240x240; Brain; Field of view 240x240 mm; Slice 90/155
FLAIR MR image.
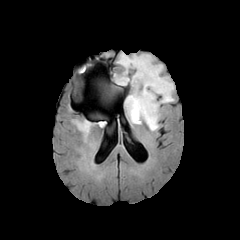
T1-weighted magnetic resonance.
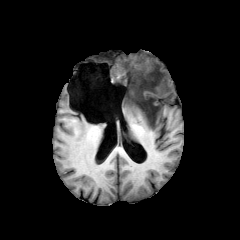
Post-contrast T1-weighted MRI.
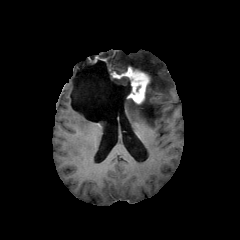
T2-weighted MRI.
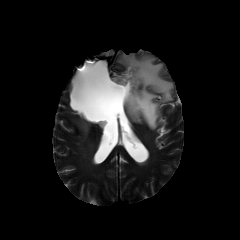
Edema at bbox=[118, 55, 174, 130]; bbox=[112, 78, 126, 85].
Enhancing tumor at bbox=[114, 67, 149, 103].
Non-enhancing tumor core at bbox=[114, 76, 131, 94]; bbox=[136, 74, 155, 121].